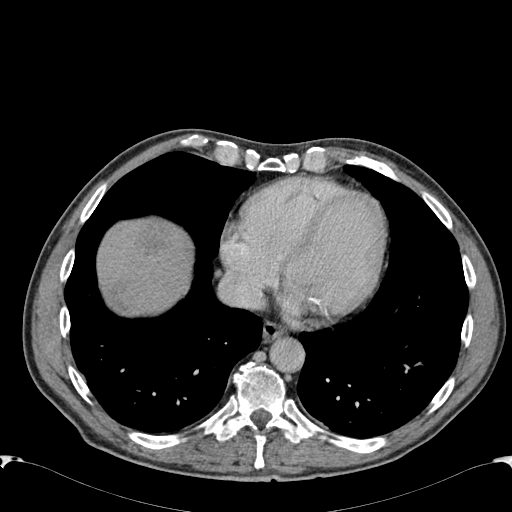

CT; Abdomen
Annotated regions:
- hepatic lesion: (x1=109, y1=280, x2=124, y2=307), (x1=141, y1=229, x2=167, y2=252)
- liver: (x1=97, y1=219, x2=192, y2=316)